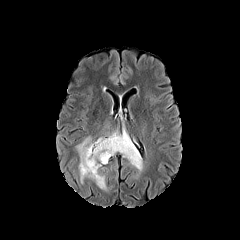
FLAIR MRI.
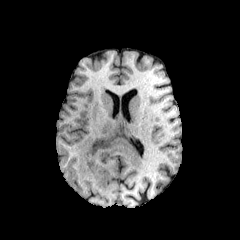
Same slice, T1-weighted MR.
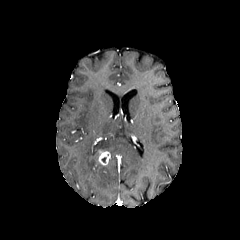
Post-contrast T1-weighted MR image.
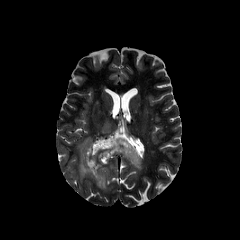
T2-weighted MR image.
Brain.
The edema is located at box=[77, 128, 142, 189]. The enhancing tumor is located at box=[99, 151, 110, 165].